Head
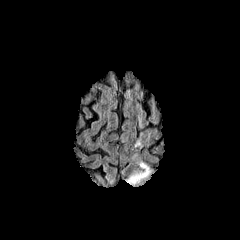
FLAIR magnetic resonance.
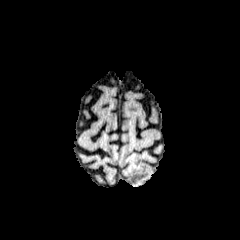
T1-weighted MR.
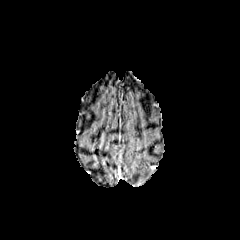
Post-contrast T1-weighted MR of the same slice.
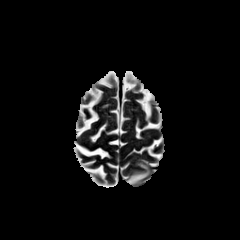
Same slice, T2-weighted MRI.
Edema — (left=124, top=160, right=151, bottom=185).